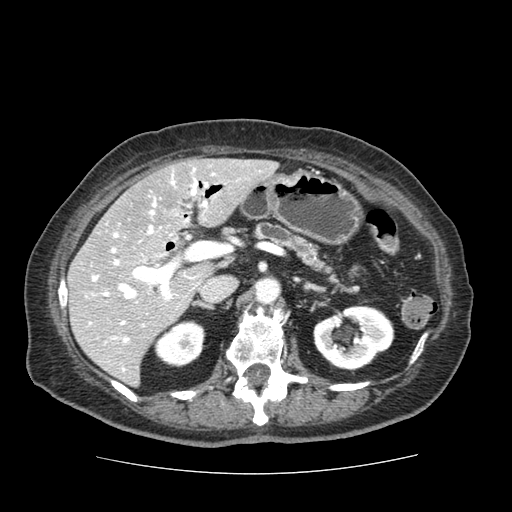
Computed tomography
pancreas:
  - 254,223,344,284